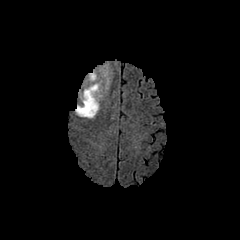
FLAIR MRI.
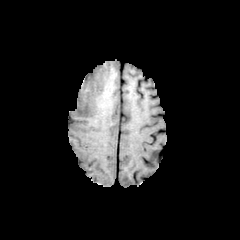
T1-weighted MR image.
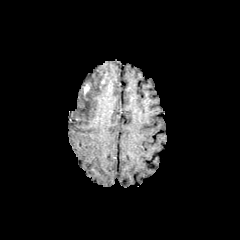
Post-contrast T1-weighted magnetic resonance of the same slice.
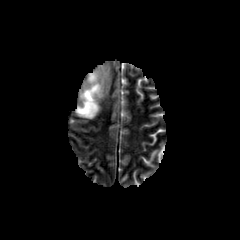
T2-weighted MR image of the same slice.
Image size 240x240
The edema is located at (75, 71, 102, 118).